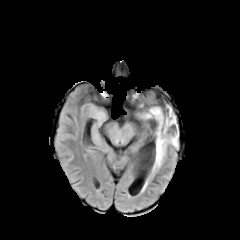
FLAIR MRI.
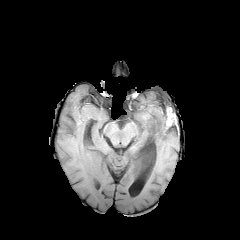
T1-weighted MRI.
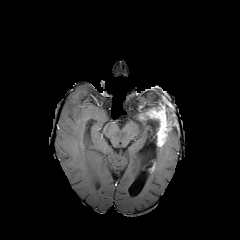
Same slice, post-contrast T1-weighted MR image.
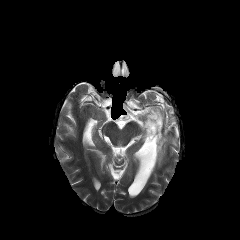
T2-weighted MR image.
{
  "edema": [
    "152 128 179 173"
  ],
  "enhancing_tumor": [
    "146 106 175 147"
  ],
  "non-enhancing_tumor_core": [
    "168 124 178 137",
    "165 105 175 121",
    "138 104 159 116",
    "152 120 159 142"
  ]
}